Liver; CT scan slice; Field of view 424x424 mm; 512x512 px
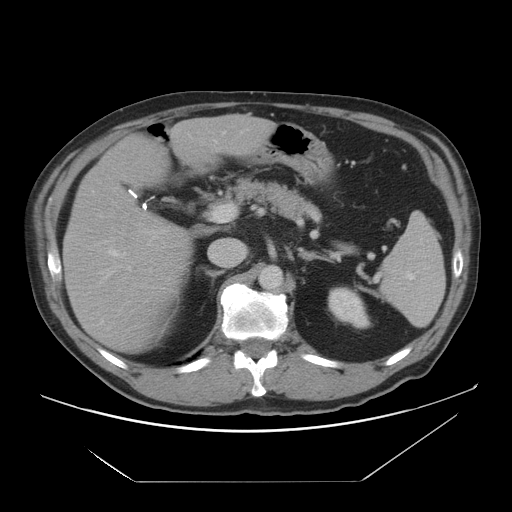 The kidney appears at rect(330, 290, 366, 325). The liver is at rect(63, 114, 274, 353).